Abdomen; CT scan slice
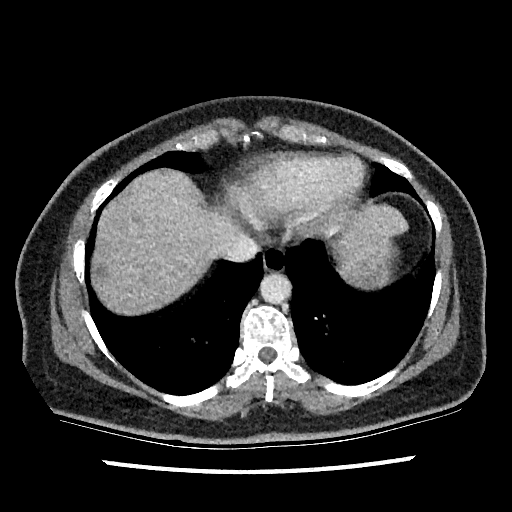 focal liver lesion: x1=95 y1=266 x2=107 y2=277 | liver: x1=233 y1=189 x2=261 y2=218, x1=340 y1=206 x2=407 y2=277, x1=93 y1=169 x2=237 y2=312